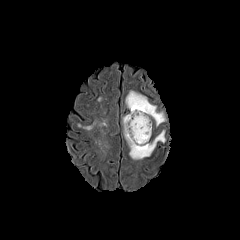
FLAIR MRI.
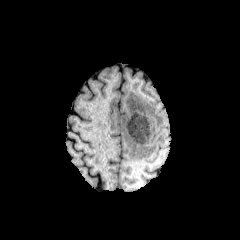
T1-weighted MRI.
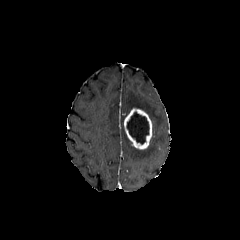
Post-contrast T1-weighted MR.
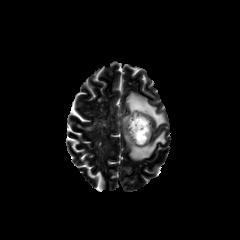
Same slice, T2-weighted MR.
Edema — (x1=125, y1=93, x2=165, y2=127), (x1=123, y1=129, x2=165, y2=160).
Non-enhancing tumor core — (x1=126, y1=112, x2=149, y2=143).
Enhancing tumor — (x1=124, y1=108, x2=152, y2=149).